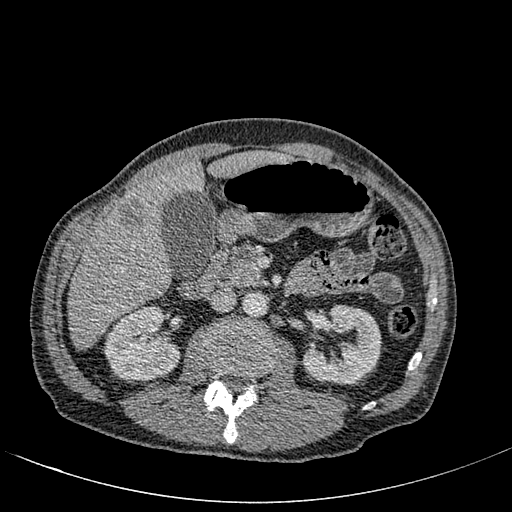 CT image
focal liver lesion: [x1=118, y1=200, x2=147, y2=231] | kidney: [x1=104, y1=307, x2=179, y2=380], [x1=303, y1=305, x2=380, y2=383] | liver: [x1=209, y1=151, x2=289, y2=176], [x1=69, y1=162, x2=203, y2=349]